FLAIR MR image.
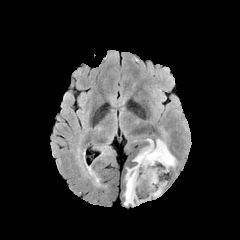
T1-weighted magnetic resonance.
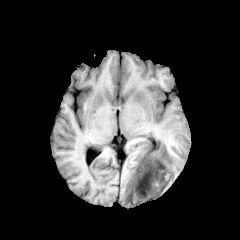
Post-contrast T1-weighted MRI.
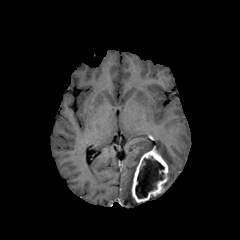
T2-weighted MR image.
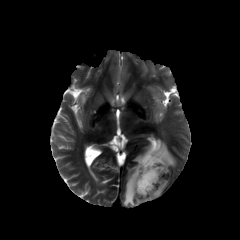
Image size 240x240, Head
<segmentation>
  <enhancing_tumor>l=131, t=146, r=168, b=203</enhancing_tumor>
  <non-enhancing_tumor_core>l=136, t=159, r=164, b=198</non-enhancing_tumor_core>
  <edema>l=156, t=139, r=176, b=168; l=123, t=139, r=155, b=206</edema>
</segmentation>